Field of view 360x360 mm; Chest; CT image 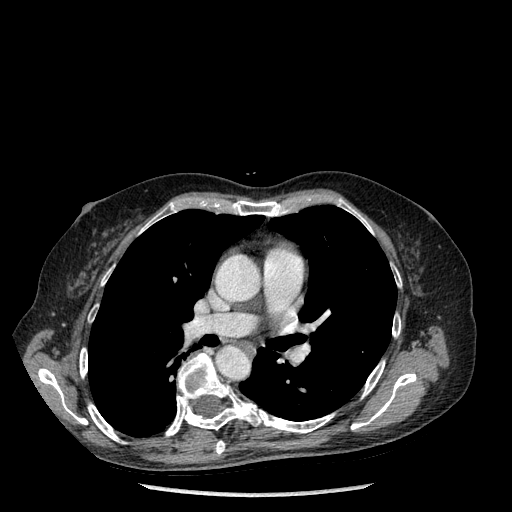
<segmentation>
  <lung>rect(239, 205, 396, 421); rect(88, 209, 263, 437)</lung>
  <bone>rect(361, 360, 384, 398); rect(88, 304, 98, 322); rect(392, 265, 401, 287); rect(215, 440, 224, 454); rect(38, 368, 87, 424); rect(79, 348, 87, 378); rect(392, 314, 400, 337); rect(232, 200, 283, 216); rect(337, 198, 373, 234); rect(138, 202, 176, 234); rect(165, 353, 334, 436); rect(351, 372, 416, 430); rect(88, 403, 125, 443); rect(101, 268, 111, 285)</bone>
</segmentation>